Field of view 381x381 mm; CT slice; Slice 446 of 826; Image size 512x512
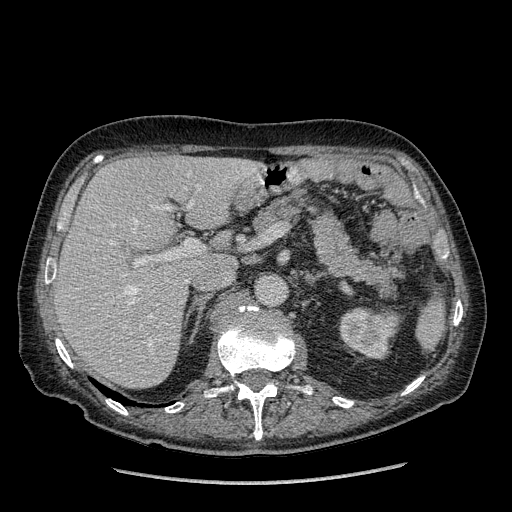
The liver lies within region(55, 156, 257, 387). The kidney is at region(340, 308, 398, 358).